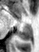 MRI slice. Image size 39x52. Hippocampus. Posterior hippocampus — rect(18, 25, 31, 40).